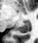
MRI, Hippocampus, Image size 38x43

{"posterior_hippocampus": ["16,21,29,33"]}